FLAIR MR image.
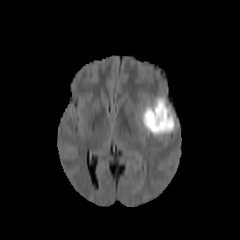
T1-weighted MR.
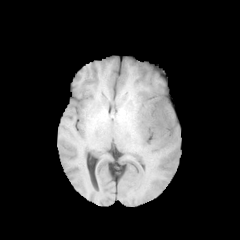
Post-contrast T1-weighted magnetic resonance.
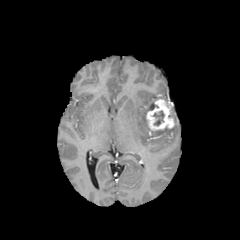
T2-weighted MR.
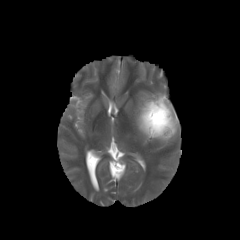
240x240 px; Brain
enhancing tumor: (145, 97, 176, 130) | non-enhancing tumor core: (154, 110, 164, 124), (147, 118, 177, 134) | edema: (134, 94, 178, 142)